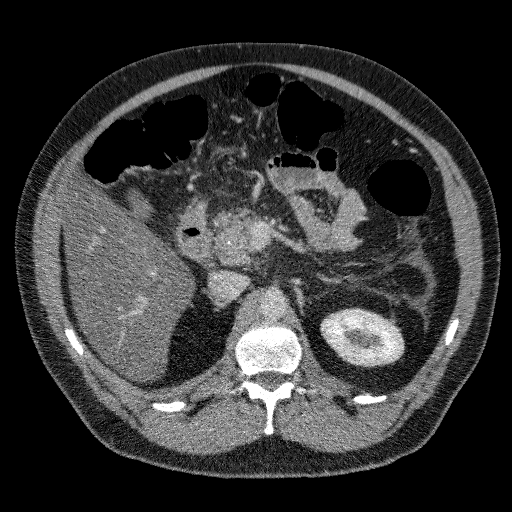

CT image.

liver: [x1=64, y1=181, x2=193, y2=380] | kidney: [x1=323, y1=310, x2=402, y2=364]